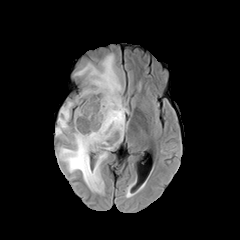
FLAIR MR.
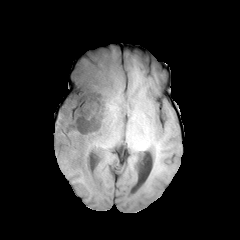
T1-weighted MRI.
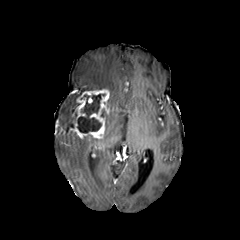
Post-contrast T1-weighted MR image of the same slice.
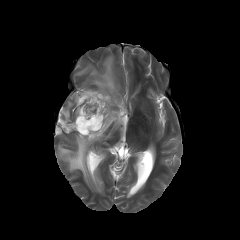
T2-weighted MRI.
Brain. 240x240 px.
<segmentation>
  <non-enhancing_tumor_core>(74, 88, 89, 117), (74, 94, 101, 133), (56, 122, 70, 133)</non-enhancing_tumor_core>
  <enhancing_tumor>(70, 89, 109, 139)</enhancing_tumor>
  <edema>(56, 54, 127, 190), (58, 98, 75, 128)</edema>
</segmentation>